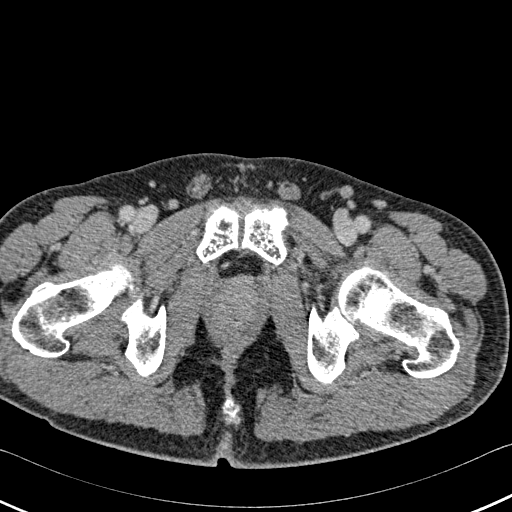
Image size 512x512. CT.

Bone — 196 206 287 264, 307 267 459 382, 223 398 238 416, 0 265 165 376.